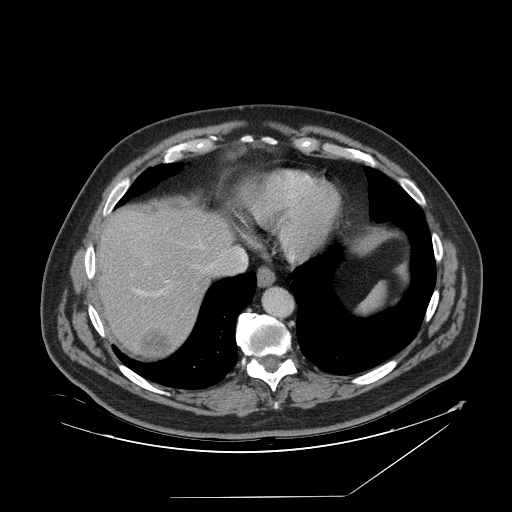
512x512 | Abdomen | CT
The spleen is located at 357, 285, 386, 314.